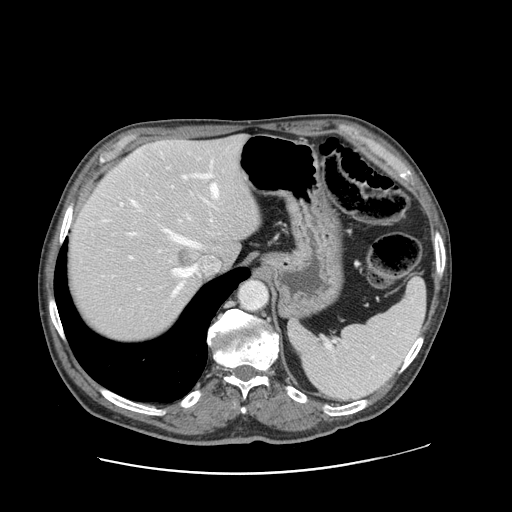 CT slice; 512x512
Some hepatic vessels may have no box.
Segmented structures:
- liver tumor: {"x1": 177, "y1": 250, "x2": 190, "y2": 266}
- hepatic vessel: {"x1": 130, "y1": 233, "x2": 134, "y2": 234}, {"x1": 120, "y1": 203, "x2": 122, "y2": 205}, {"x1": 183, "y1": 175, "x2": 187, "y2": 178}, {"x1": 162, "y1": 229, "x2": 169, "y2": 232}, {"x1": 132, "y1": 201, "x2": 136, "y2": 205}, {"x1": 196, "y1": 172, "x2": 211, "y2": 177}, {"x1": 172, "y1": 283, "x2": 182, "y2": 294}, {"x1": 171, "y1": 234, "x2": 195, "y2": 246}, {"x1": 173, "y1": 266, "x2": 196, "y2": 278}, {"x1": 211, "y1": 184, "x2": 217, "y2": 196}, {"x1": 204, "y1": 199, "x2": 206, "y2": 201}